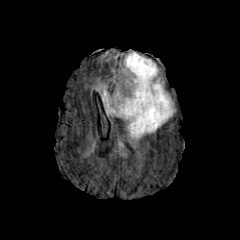
FLAIR MR.
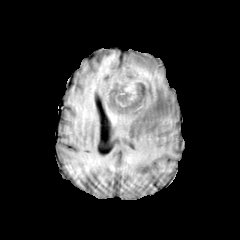
T1-weighted MR.
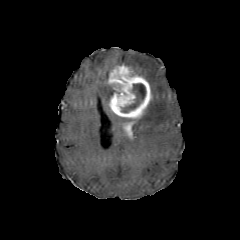
Same slice, post-contrast T1-weighted MRI.
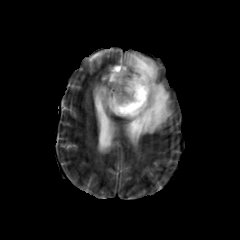
T2-weighted MR image.
240x240 px; Brain
<segmentation>
  <edema>[x1=96, y1=84, x2=114, y2=116], [x1=123, y1=51, x2=174, y2=139]</edema>
  <enhancing_tumor>[x1=108, y1=64, x2=151, y2=121]</enhancing_tumor>
  <non-enhancing_tumor_core>[x1=121, y1=83, x2=146, y2=112]</non-enhancing_tumor_core>
</segmentation>